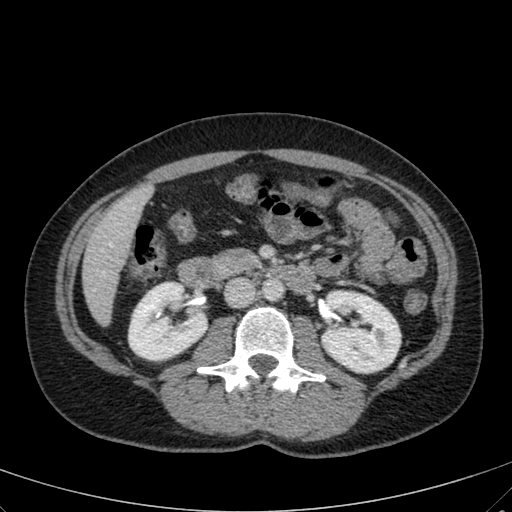

CT, 512x512

The liver appears at region(82, 198, 141, 326). 2 kidney regions are bounded by region(129, 283, 206, 360); region(322, 291, 399, 372).